Slice 80 of 155
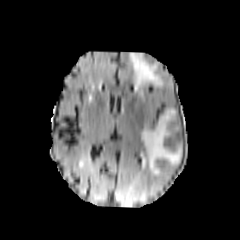
FLAIR MRI.
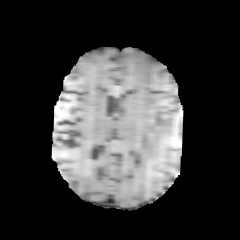
Same slice, T1-weighted MR image.
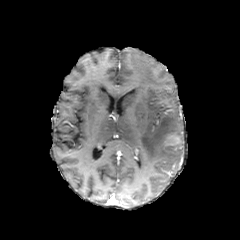
Post-contrast T1-weighted magnetic resonance.
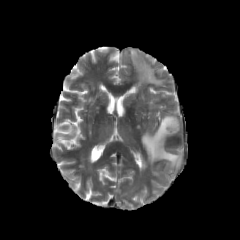
T2-weighted magnetic resonance.
2 edema regions appear at bbox(129, 52, 164, 97); bbox(142, 109, 183, 172).